Abdomen, CT scan slice

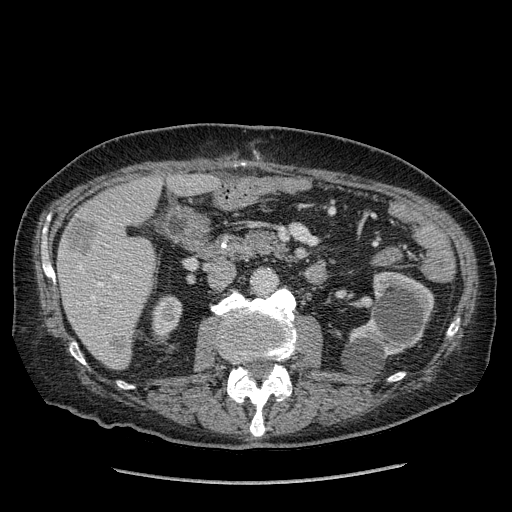 Kidney — <bbox>153, 297, 181, 335</bbox>, <bbox>349, 272, 433, 356</bbox>.
Liver lesion — <bbox>111, 335, 125, 352</bbox>, <bbox>67, 219, 96, 254</bbox>.
Liver — <bbox>168, 174, 219, 195</bbox>, <bbox>58, 176, 162, 370</bbox>.